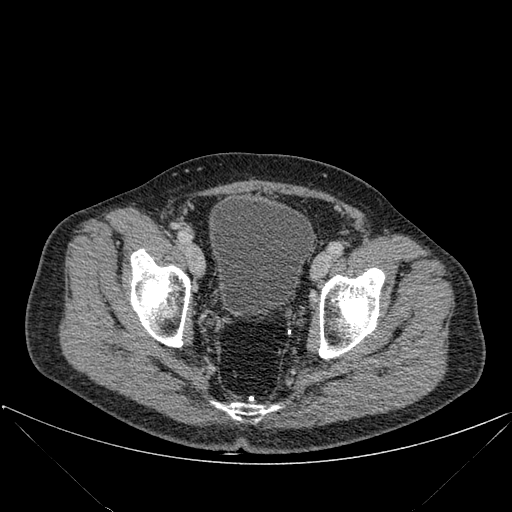 Pelvis, CT image
Bone — x1=319 y1=268 x2=384 y2=358, x1=131 y1=249 x2=190 y2=347, x1=212 y1=402 x2=280 y2=421.
Urinary bladder — x1=208 y1=196 x2=314 y2=316.